Head
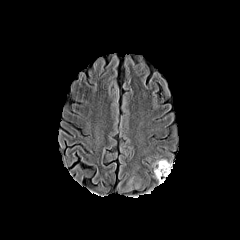
FLAIR MRI.
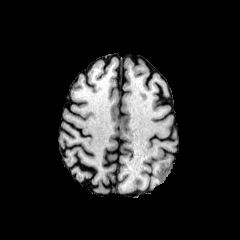
T1-weighted MR image.
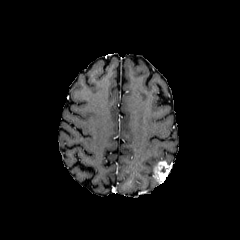
Post-contrast T1-weighted magnetic resonance of the same slice.
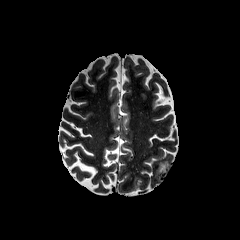
T2-weighted MR image.
Enhancing tumor at [152,160,174,183].
Edema at [117,175,142,193].